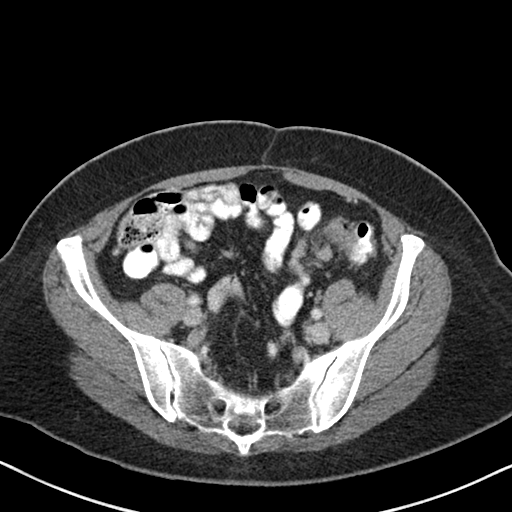
Computed tomography
The colon tumor is bounded by x1=324, y1=219, x2=356, y2=252.